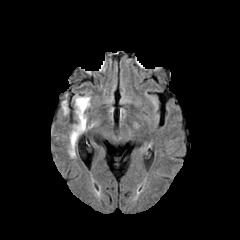
FLAIR MR image.
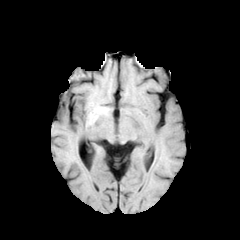
T1-weighted MR.
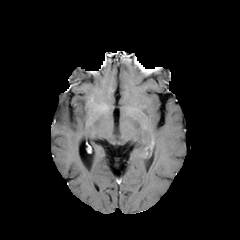
Same slice, post-contrast T1-weighted MRI.
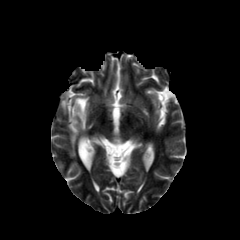
T2-weighted magnetic resonance of the same slice.
Edema — [x1=68, y1=93, x2=93, y2=157], [x1=62, y1=101, x2=69, y2=115].